CT image
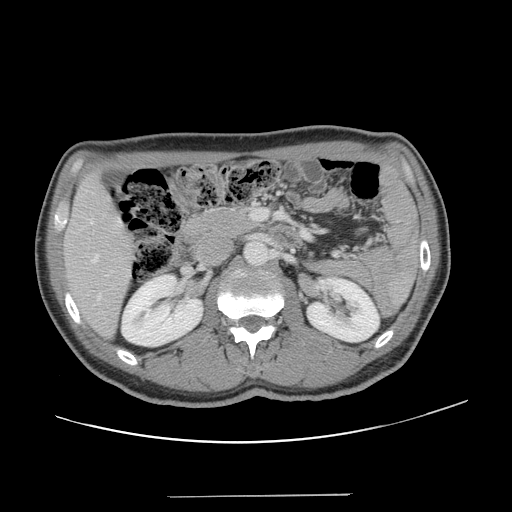
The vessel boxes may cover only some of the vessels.
3 hepatic vessel regions are bounded by (left=89, top=219, right=93, bottom=224), (left=97, top=294, right=100, bottom=300), (left=92, top=253, right=98, bottom=262).